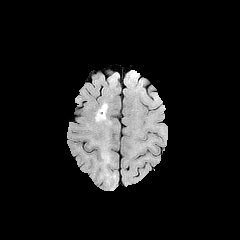
FLAIR magnetic resonance.
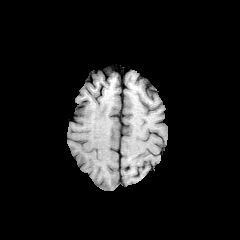
T1-weighted magnetic resonance of the same slice.
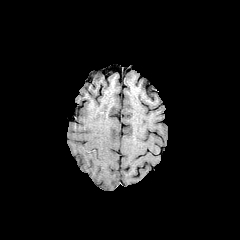
Post-contrast T1-weighted MR image.
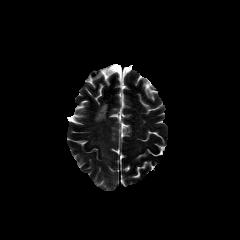
T2-weighted magnetic resonance.
Head
edema: [96, 104, 106, 118]